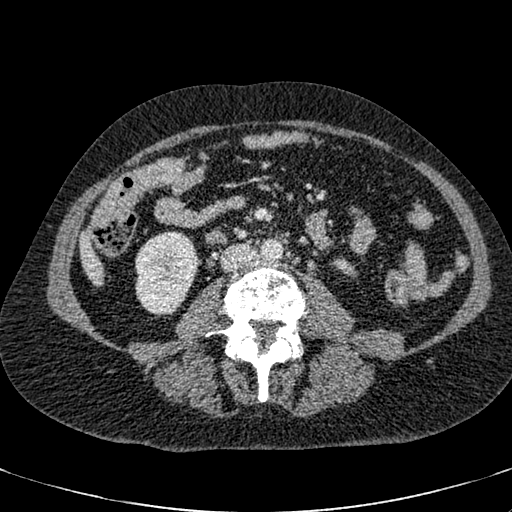
CT, Liver
Kidney at 136,232,197,314.
Liver at 78,232,103,283.